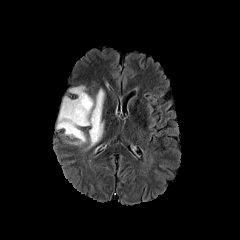
FLAIR magnetic resonance.
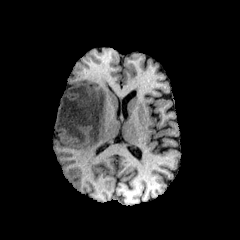
T1-weighted MR of the same slice.
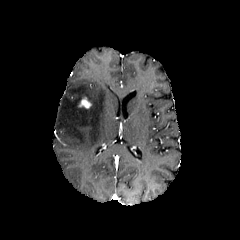
Post-contrast T1-weighted MR image.
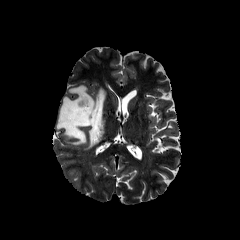
T2-weighted magnetic resonance of the same slice.
Enhancing tumor — x1=79, y1=96, x2=92, y2=108.
Edema — x1=56, y1=86, x2=104, y2=150.